CT slice

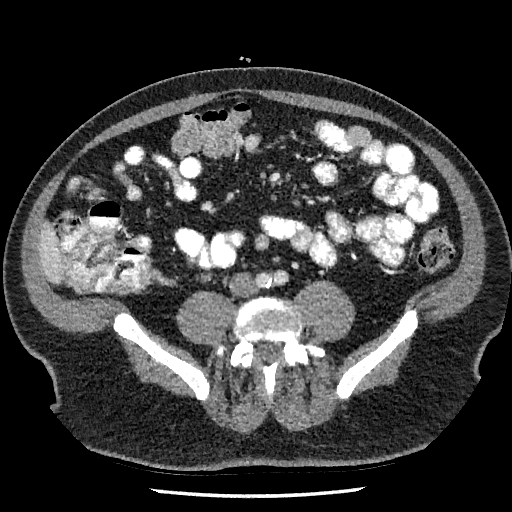

Annotated regions:
- liver: 39 223 63 284